512x512; CT 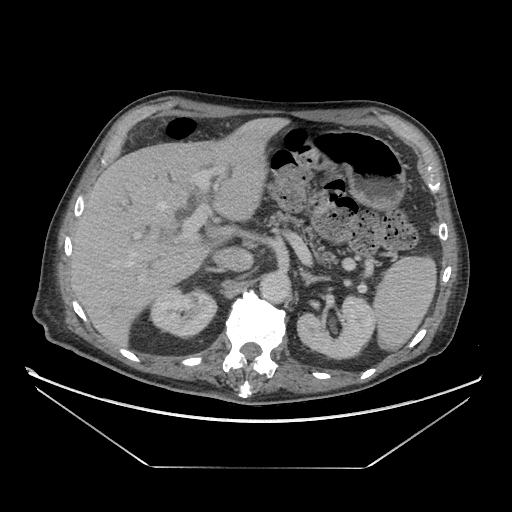
Segmented structures:
- pancreas: l=267, t=213, r=337, b=265